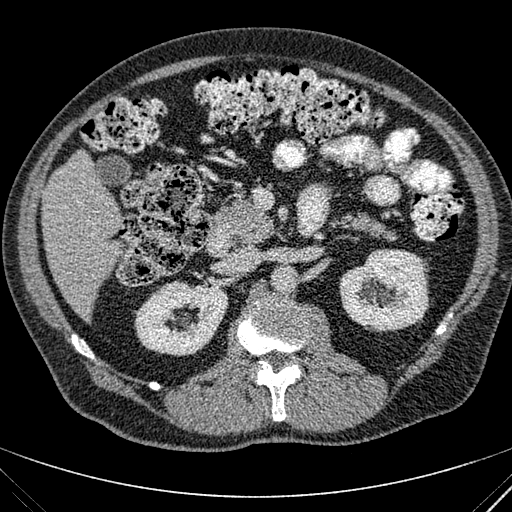 512x512 px, Computed tomography

The liver is at region(43, 152, 122, 320). 2 kidney regions are bounded by region(340, 249, 427, 330); region(135, 278, 227, 355).